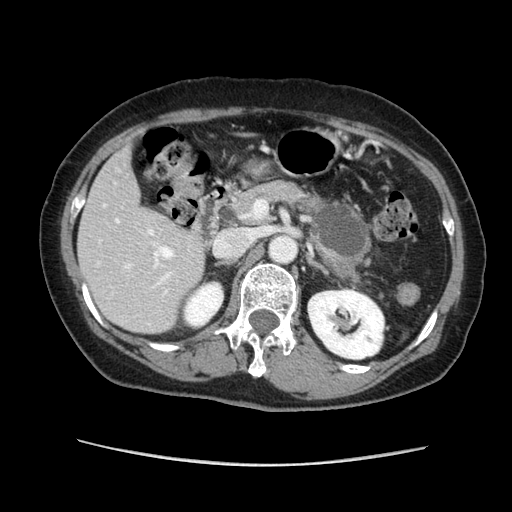 CT. pancreatic tumor: <box>312,203,367,259</box> | pancreas: <box>221,179,372,289</box>